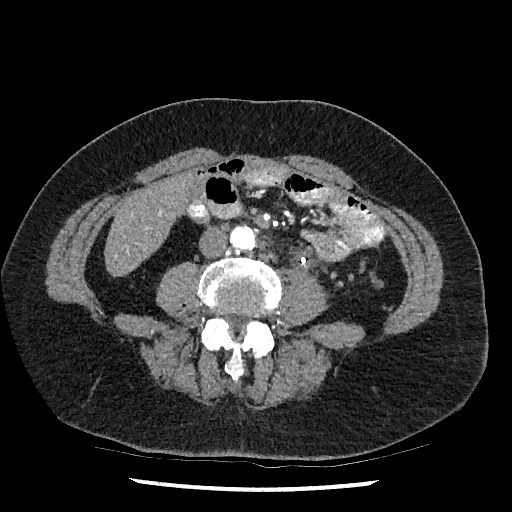

CT. Segmented structures:
* liver: 105, 174, 191, 275